Slice index 73, 240x240 px
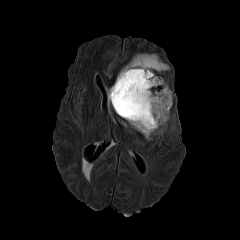
FLAIR MR image.
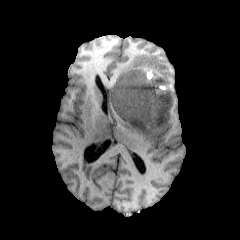
T1-weighted MRI of the same slice.
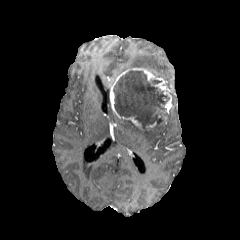
Same slice, post-contrast T1-weighted magnetic resonance.
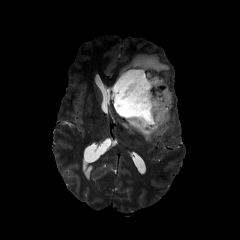
T2-weighted MR image.
Edema: left=119, top=53, right=169, bottom=74; left=132, top=123, right=167, bottom=141; left=107, top=89, right=109, bottom=112.
Enhancing tumor: left=109, top=69, right=129, bottom=118; left=131, top=68, right=172, bottom=113; left=122, top=117, right=142, bottom=126.
Non-enhancing tumor core: left=113, top=69, right=169, bottom=128.